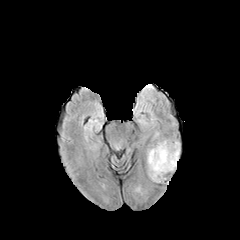
FLAIR MR.
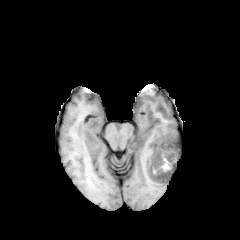
T1-weighted MR.
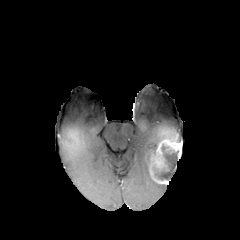
Post-contrast T1-weighted MR.
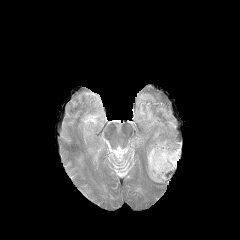
T2-weighted MR of the same slice.
Image size 240x240, Head
- edema: [x1=147, y1=131, x2=162, y2=159]
- non-enhancing tumor core: [x1=147, y1=143, x2=179, y2=183]
- enhancing tumor: [x1=157, y1=139, x2=182, y2=160]